Slice 34 of 104 | 512x512 | CT 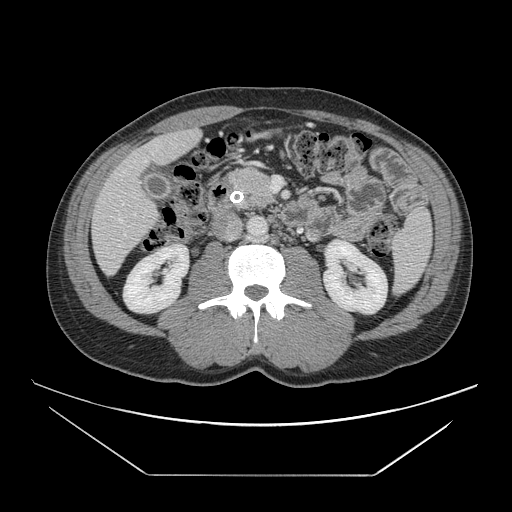
pancreas:
  - l=230, t=169, r=270, b=208